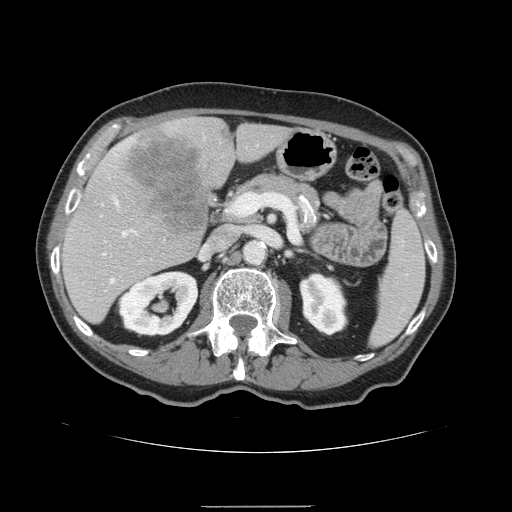

Computed tomography
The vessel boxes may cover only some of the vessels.
Findings:
- liver tumor: left=123, top=128, right=209, bottom=235
- hepatic vessel: left=218, top=240, right=224, bottom=246; left=227, top=194, right=254, bottom=215; left=228, top=226, right=240, bottom=231; left=113, top=195, right=117, bottom=204; left=203, top=245, right=209, bottom=256; left=123, top=229, right=135, bottom=235; left=110, top=279, right=114, bottom=282